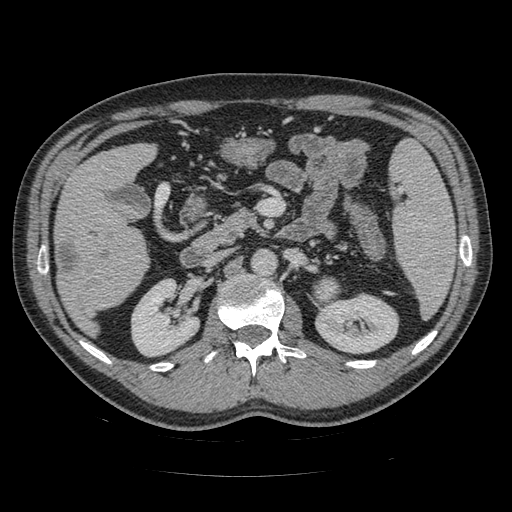
Abdomen, CT
Segmented structures:
• pancreas: bbox=[216, 212, 253, 238]
• pancreatic tumor: bbox=[316, 278, 338, 301]